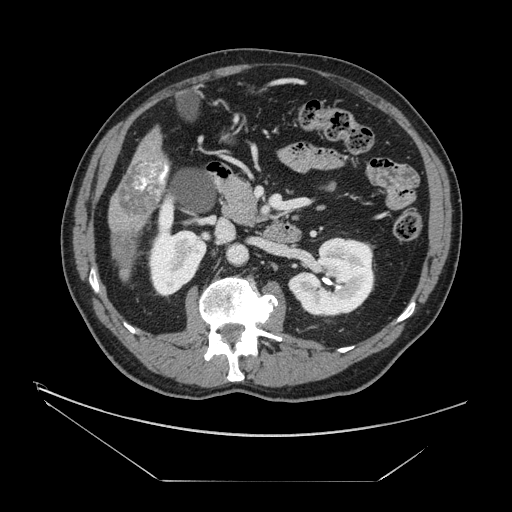

CT | 512x512
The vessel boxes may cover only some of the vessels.
Liver tumor = [x1=118, y1=160, x2=168, y2=217], [x1=114, y1=230, x2=135, y2=268].